Image width 240 mm; Brain; Slice index 45
FLAIR MRI.
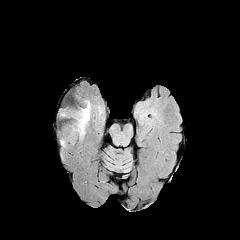
T1-weighted MRI.
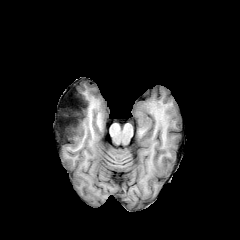
Post-contrast T1-weighted MR image.
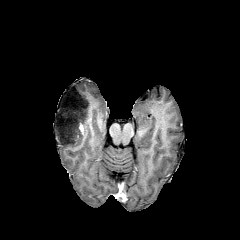
T2-weighted magnetic resonance.
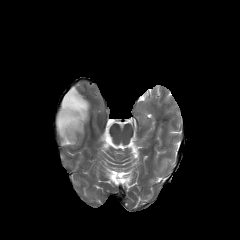
non-enhancing tumor core: box=[59, 99, 90, 144]